Pelvis. CT. Slice index 178. 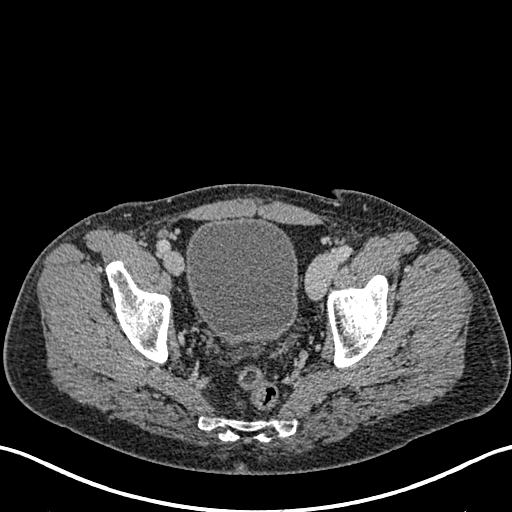

The urinary bladder is at 185:216:297:343.